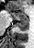

MRI slice. Medial temporal lobe.
{"anterior_hippocampus": ["bbox(9, 11, 27, 20)"], "posterior_hippocampus": ["bbox(15, 21, 28, 30)"]}